Slice 422/771, Abdomen, CT

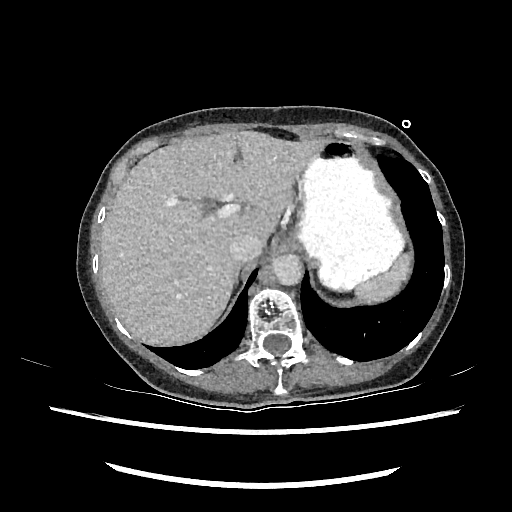

<segmentation>
  <liver><bbox>101, 132, 325, 343</bbox></liver>
</segmentation>